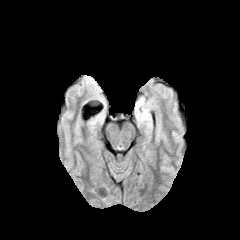
FLAIR MRI.
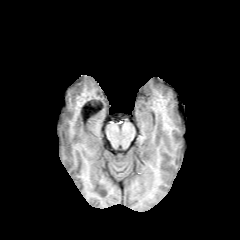
T1-weighted MRI.
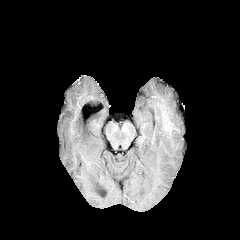
Post-contrast T1-weighted MR image.
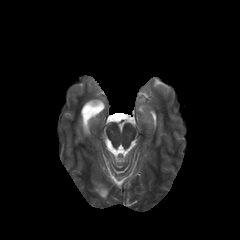
T2-weighted MR.
<segmentation>
  <edema>{"x1": 136, "y1": 95, "x2": 146, "y2": 106}</edema>
</segmentation>